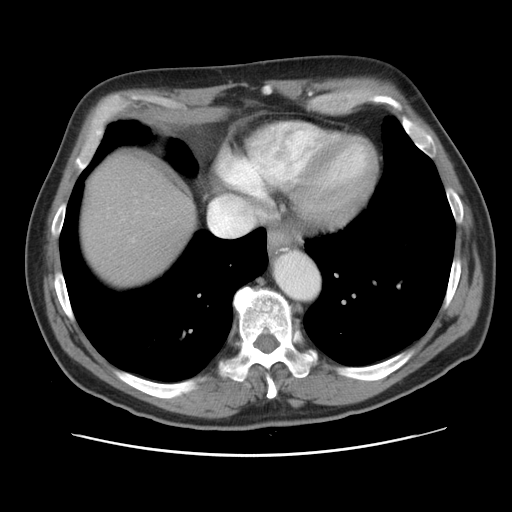 Liver, CT
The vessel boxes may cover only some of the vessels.
{"hepatic_vessel": ["131, 238, 134, 240"]}